Computed tomography | Slice 19/82 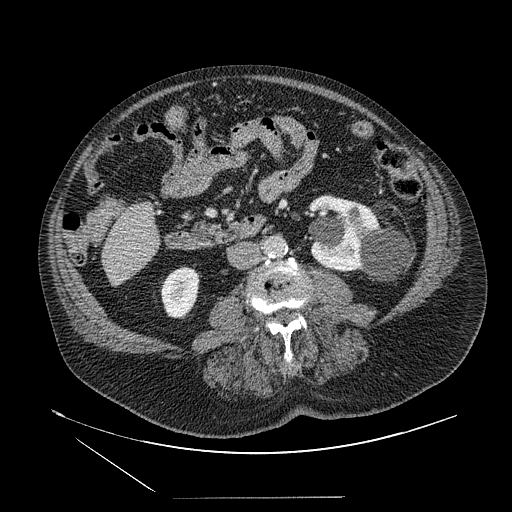 Pancreas — (left=193, top=220, right=220, bottom=240).